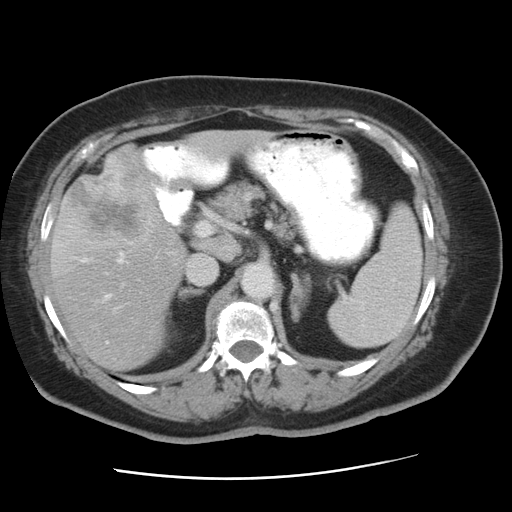
CT slice

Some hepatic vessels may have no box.
8 hepatic vessel regions are bounded by 163 215 170 222, 103 294 110 300, 189 258 214 283, 151 184 155 191, 199 224 209 235, 117 252 123 262, 143 154 149 168, 218 157 223 166. The liver tumor is bounded by 66 162 157 247.